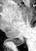
MRI
The posterior hippocampus is at <bbox>8, 38, 23, 45</bbox>.